FLAIR MR image.
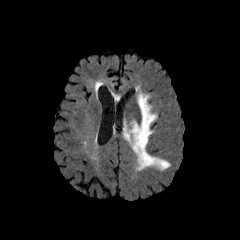
T1-weighted MRI.
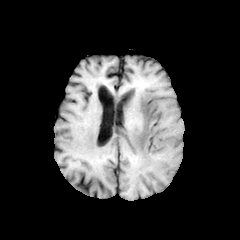
Post-contrast T1-weighted MR image.
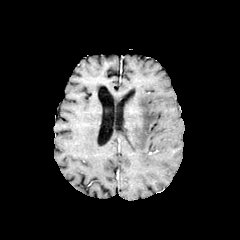
T2-weighted MR.
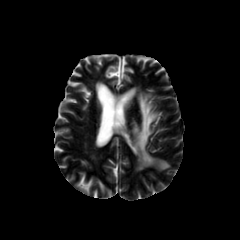
Head.
Findings:
- edema: [121,91,170,171]